Slice 82/155; 240x240; Brain
FLAIR MR.
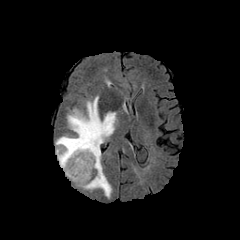
T1-weighted MR.
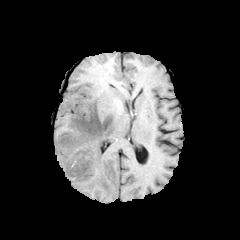
Post-contrast T1-weighted MRI.
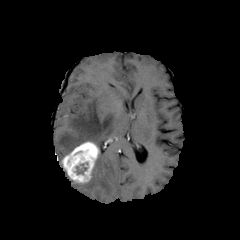
T2-weighted MRI.
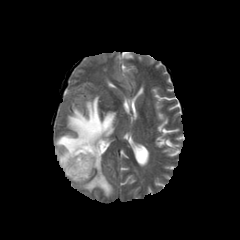
enhancing tumor: 61 142 99 184 | edema: 55 96 116 167, 78 150 112 197